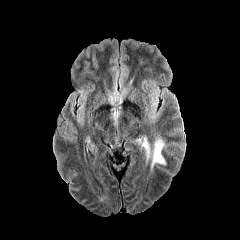
FLAIR MRI.
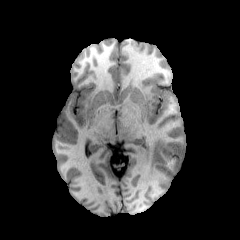
T1-weighted magnetic resonance.
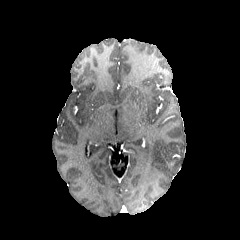
Post-contrast T1-weighted magnetic resonance of the same slice.
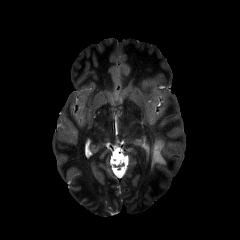
T2-weighted MR image of the same slice.
Brain
The edema is bounded by <bbox>144, 139, 165, 169</bbox>.